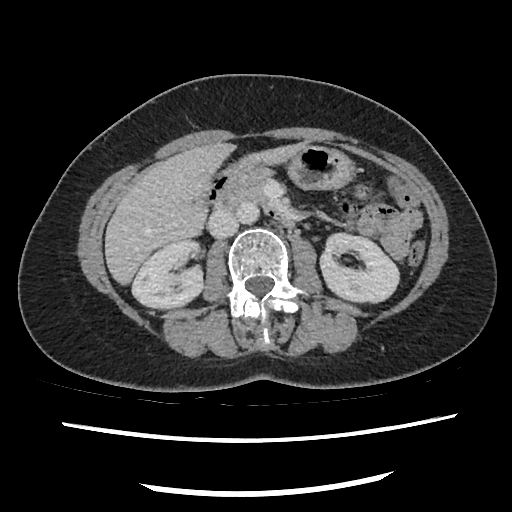
CT scan slice. Abdomen.

The pancreas is bounded by bbox(215, 165, 269, 209).